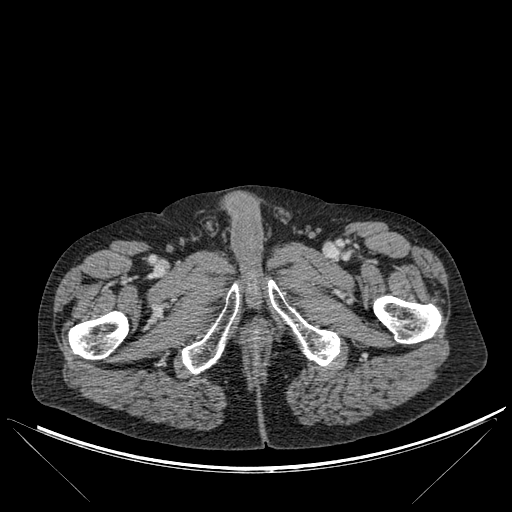 512x512 px, CT image

4 bone regions are located at (268,280,339,366), (68,311,128,359), (373,296,441,343), (182,284,239,373).